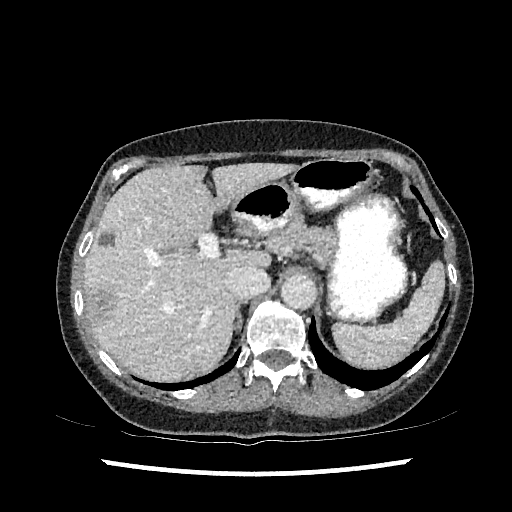

CT image. Abdomen. 512x512 px.

The liver is bounded by {"x1": 86, "y1": 163, "x2": 293, "y2": 378}. 2 liver lesion regions are bounded by {"x1": 86, "y1": 287, "x2": 113, "y2": 325}, {"x1": 99, "y1": 234, "x2": 115, "y2": 247}.